Brain. 240x240 px.
FLAIR MRI.
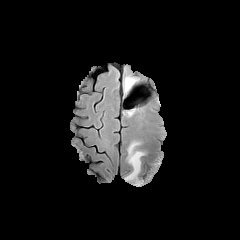
T1-weighted magnetic resonance.
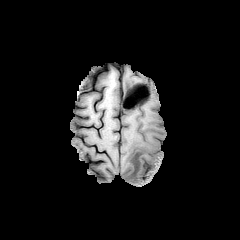
Post-contrast T1-weighted MR.
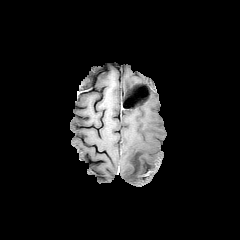
T2-weighted magnetic resonance.
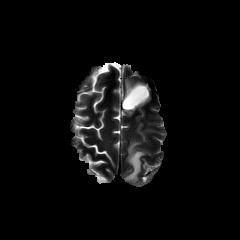
2 edema regions appear at bbox(124, 141, 146, 182); bbox(124, 78, 134, 94).